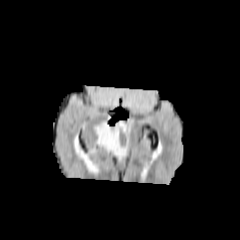
FLAIR MR image.
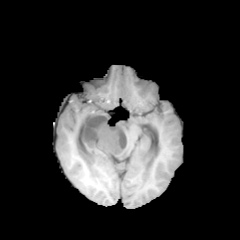
T1-weighted MRI.
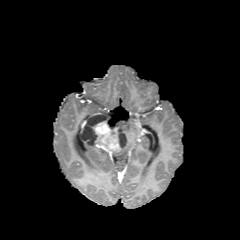
Post-contrast T1-weighted magnetic resonance of the same slice.
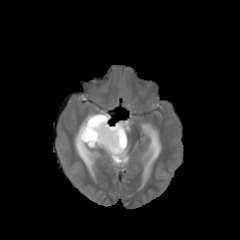
T2-weighted MR.
240x240 px; Head
Enhancing tumor — left=91, top=119, right=122, bottom=153.
Edema — left=118, top=120, right=130, bottom=135; left=112, top=149, right=128, bottom=158.
Non-enhancing tumor core — left=118, top=128, right=130, bottom=153; left=80, top=112, right=118, bottom=153.